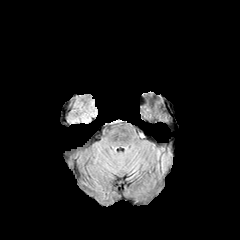
FLAIR MRI.
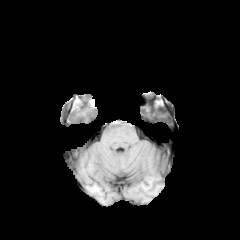
T1-weighted magnetic resonance.
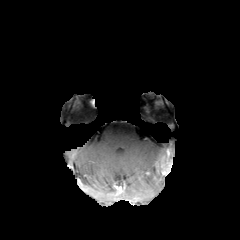
Post-contrast T1-weighted MR.
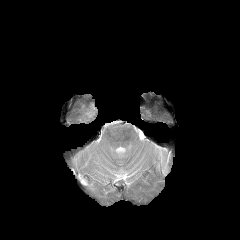
T2-weighted MR.
Brain; 240x240
Non-enhancing tumor core — rect(155, 152, 173, 174).